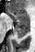
Magnetic resonance.

Anterior hippocampus: 6 10 29 23.
Posterior hippocampus: 14 24 29 38.